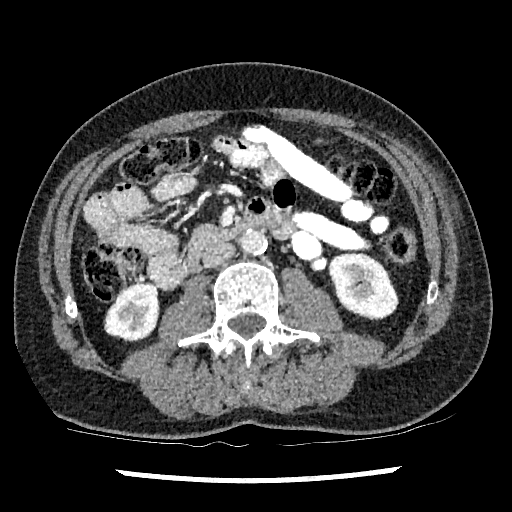

CT slice; Abdomen
2 kidney regions appear at {"x1": 330, "y1": 254, "x2": 396, "y2": 317}, {"x1": 106, "y1": 284, "x2": 157, "y2": 339}.